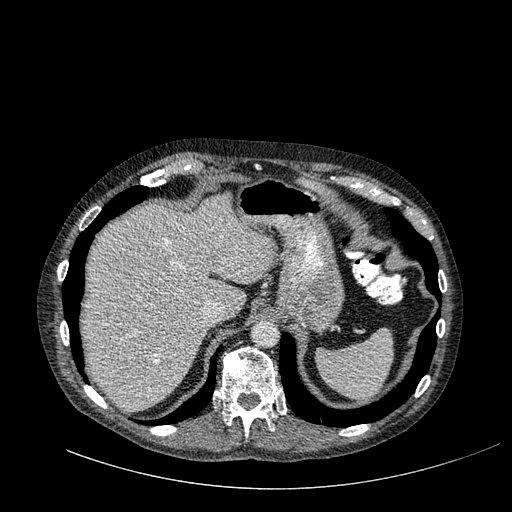

Computed tomography, Image size 512x512
liver: l=83, t=194, r=273, b=410